FLAIR MRI.
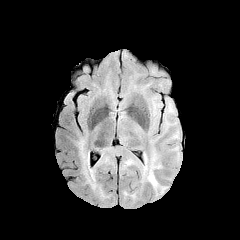
T1-weighted MRI.
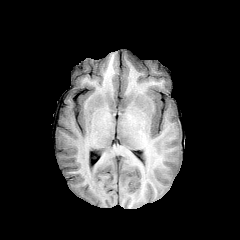
Post-contrast T1-weighted MR image.
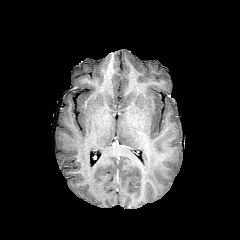
T2-weighted magnetic resonance.
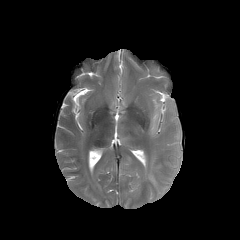
Head.
Findings:
- edema: 147:165:155:185, 79:142:96:183